240x240 px, Head
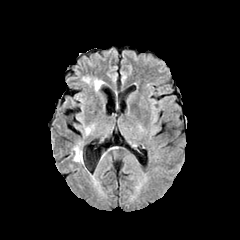
FLAIR MRI.
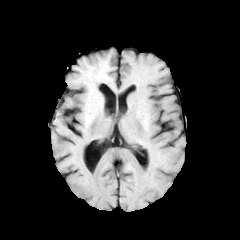
T1-weighted magnetic resonance of the same slice.
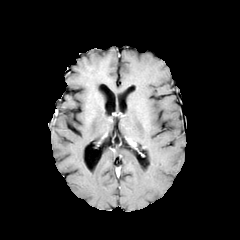
Post-contrast T1-weighted MR.
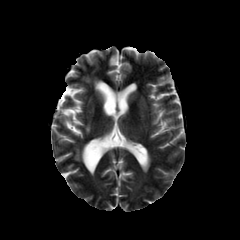
T2-weighted MRI of the same slice.
2 edema regions are bounded by box(92, 78, 105, 91); box(74, 147, 82, 161).